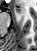
37x51; MR image

The anterior hippocampus is at bbox(15, 7, 19, 12).